FLAIR MRI.
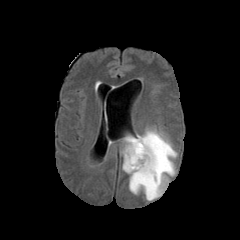
T1-weighted magnetic resonance.
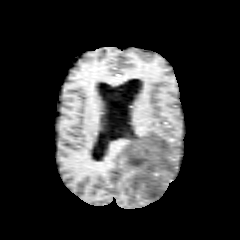
Post-contrast T1-weighted MR image.
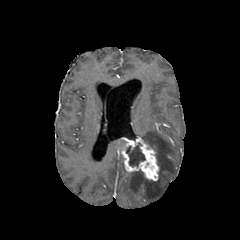
T2-weighted magnetic resonance.
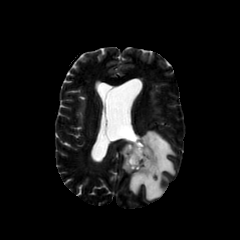
Head, 240x240
<segmentation>
  <edema>box=[122, 128, 177, 200]</edema>
  <non-enhancing_tumor_core>box=[126, 143, 144, 165]</non-enhancing_tumor_core>
  <enhancing_tumor>box=[121, 136, 159, 181]</enhancing_tumor>
</segmentation>